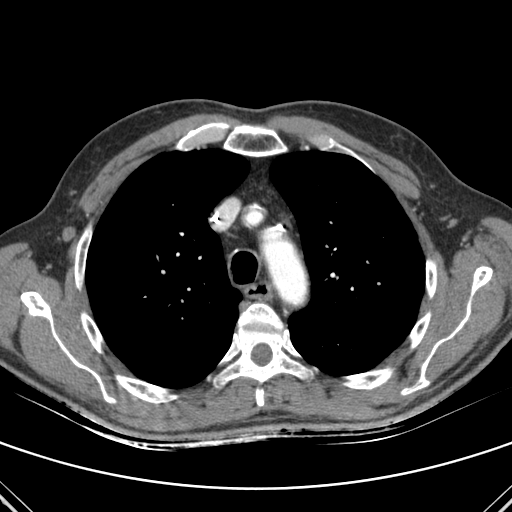
Chest; Image size 512x512; CT scan slice
{"bone": ["box=[20, 291, 115, 403]", "box=[116, 375, 177, 403]", "box=[224, 125, 286, 156]", "box=[426, 259, 436, 297]", "box=[81, 312, 102, 352]", "box=[325, 138, 359, 159]", "box=[344, 368, 392, 389]", "box=[471, 266, 492, 296]", "box=[214, 303, 312, 406]", "box=[74, 226, 91, 289]", "box=[410, 312, 430, 348]", "box=[401, 301, 470, 395]", "box=[176, 122, 229, 149]"], "lung": ["box=[85, 149, 249, 388]", "box=[270, 150, 424, 375]"]}